CT image. Slice index 567. 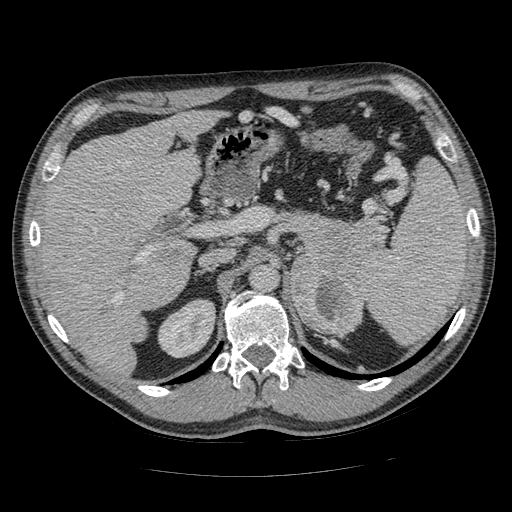

Segmented structures:
• pancreas: [291, 214, 381, 279]
• pancreatic tumor: [290, 255, 363, 333]